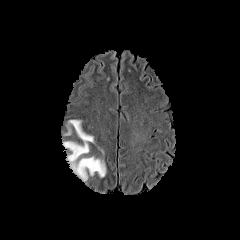
FLAIR MR image.
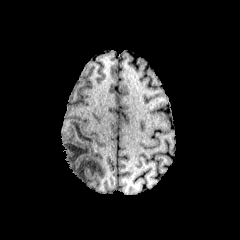
Same slice, T1-weighted MR image.
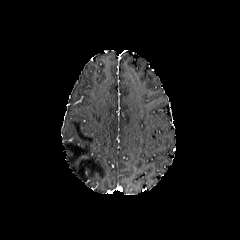
Post-contrast T1-weighted MR of the same slice.
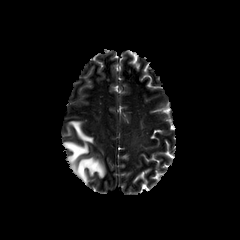
T2-weighted MR.
240x240
Edema at (x1=62, y1=119, x2=106, y2=182).